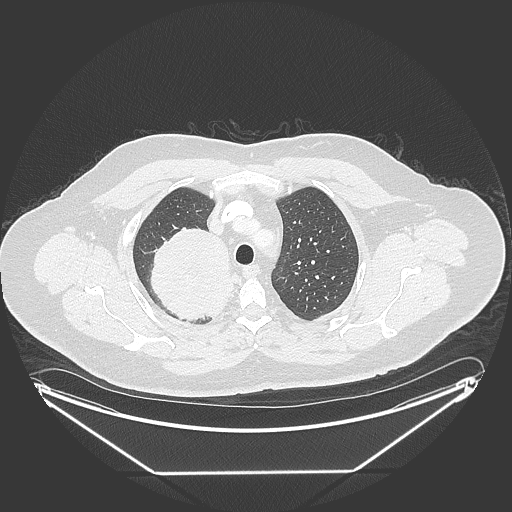
Computed tomography, Thorax
Lung tumor: (149, 226, 231, 325).